Slice 156/289; Lung; CT slice
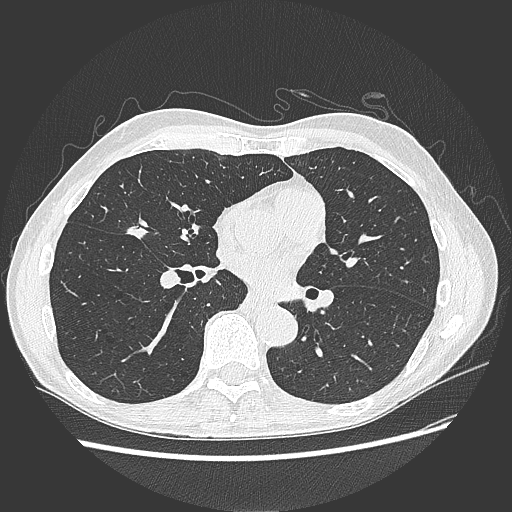

Lung tumor: bounding box region(125, 223, 150, 239).